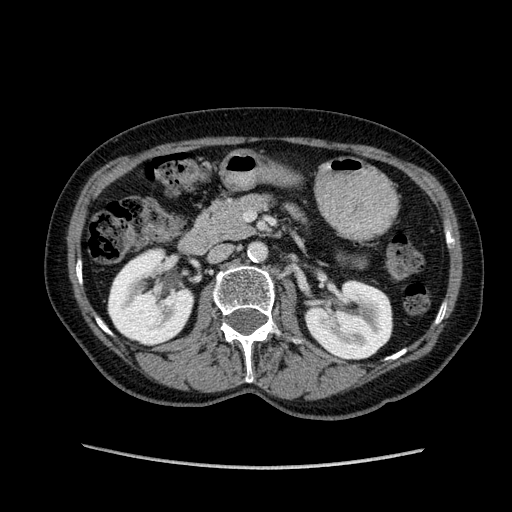
512x512 | CT
* kidney: x1=109 y1=251 x2=192 y2=343, x1=306 y1=277 x2=391 y2=358